CT image | 512x512 px | Slice 114/565
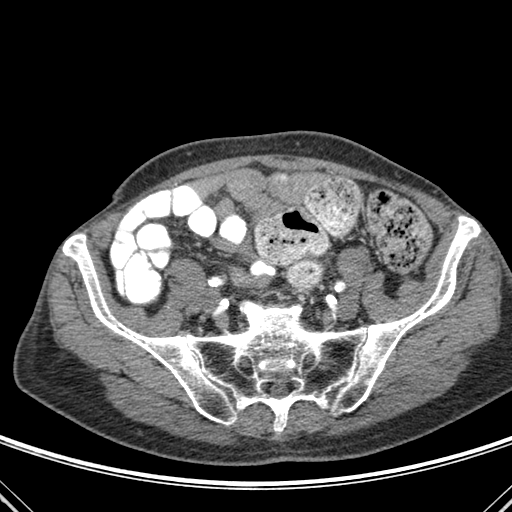
Segmented structures:
- bone: bbox=[62, 216, 480, 431]